FLAIR MR.
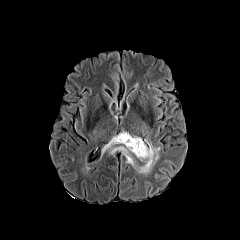
T1-weighted MRI.
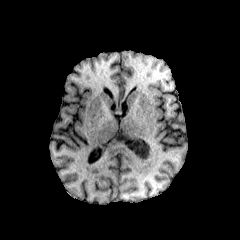
Post-contrast T1-weighted MR image.
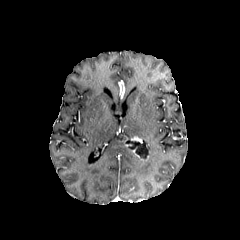
T2-weighted magnetic resonance.
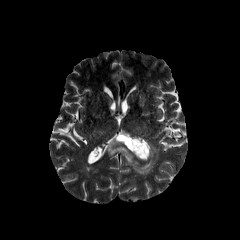
Brain
edema: l=104, t=138, r=160, b=174 | enhancing tumor: l=130, t=135, r=142, b=143; l=135, t=153, r=150, b=162 | non-enhancing tumor core: l=117, t=132, r=149, b=159